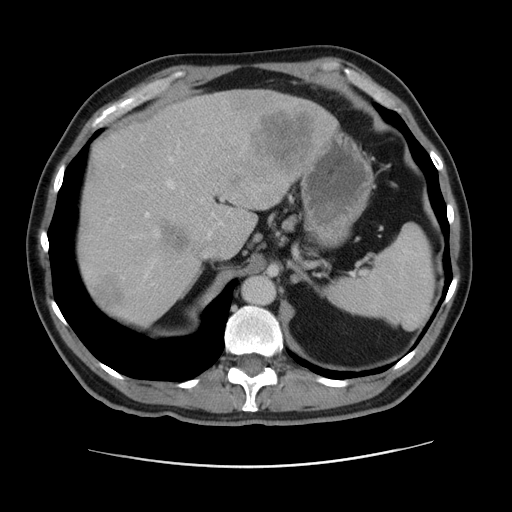

CT slice | 512x512
<segmentation>
  <liver_lesion>region(96, 275, 126, 307); region(162, 223, 190, 253); region(247, 107, 316, 168)</liver_lesion>
  <liver>region(76, 90, 333, 326)</liver>
</segmentation>